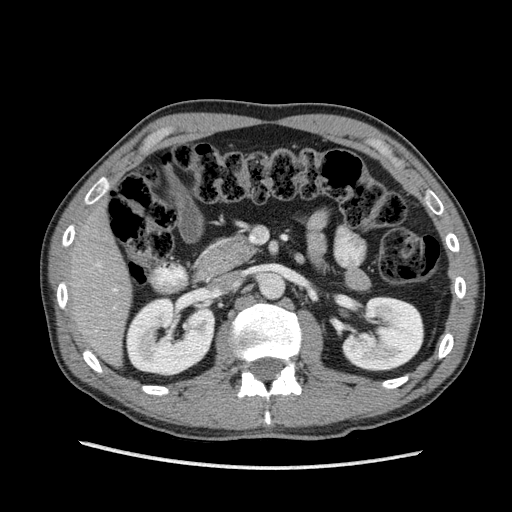 Abdomen. CT. Image size 512x512. liver: x1=63 y1=200 x2=131 y2=367 | kidney: x1=127 y1=299 x2=213 y2=374, x1=343 y1=298 x2=422 y2=369